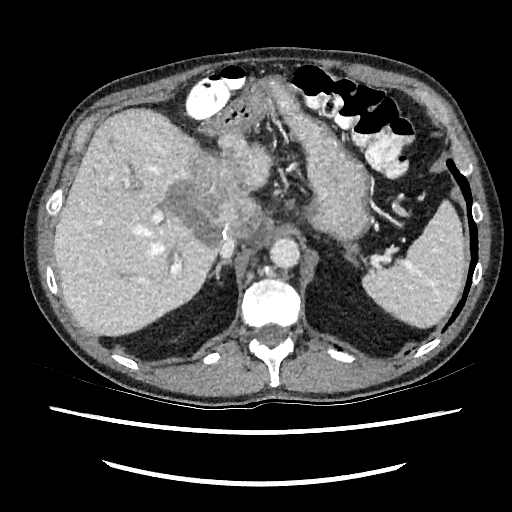
CT
3 liver regions are located at bbox=[54, 109, 220, 334]; bbox=[213, 133, 269, 194]; bbox=[232, 201, 263, 239]. The liver lesion appears at bbox=[161, 150, 261, 246].